CT
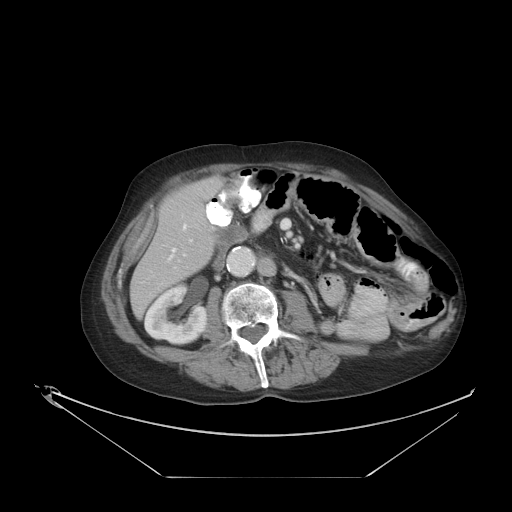 The colon tumor appears at (224, 175, 244, 208).